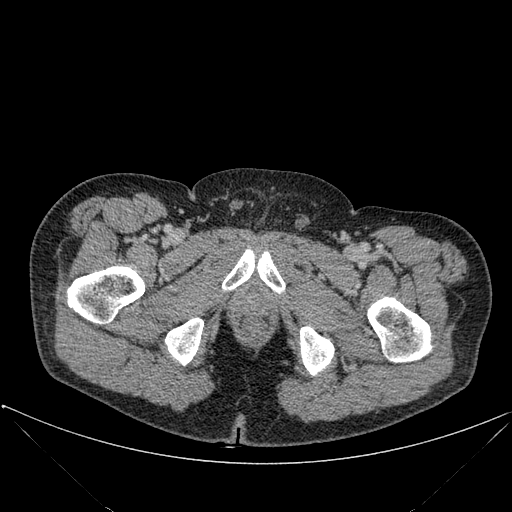 512x512 px | CT slice
{"bone": ["(222,249,285,293)", "(367,297,431,361)", "(165,318,203,365)", "(300,326,334,375)", "(67,266,144,323)"]}